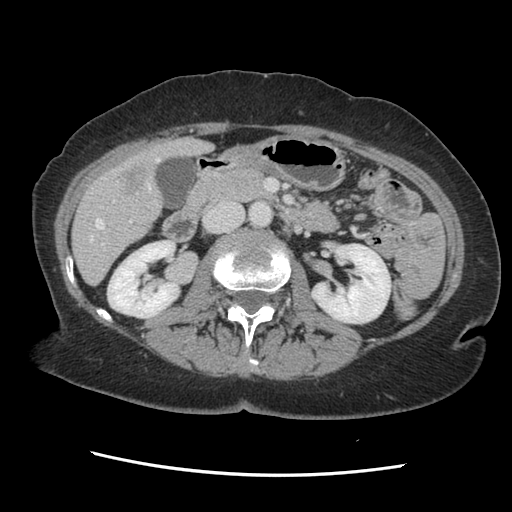

CT image. Abdomen.
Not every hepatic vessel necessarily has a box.
Hepatic vessel at box=[90, 235, 93, 240]; box=[156, 158, 158, 160]; box=[96, 218, 103, 228]; box=[147, 182, 150, 190].
Liver tumor at box=[117, 167, 144, 190].